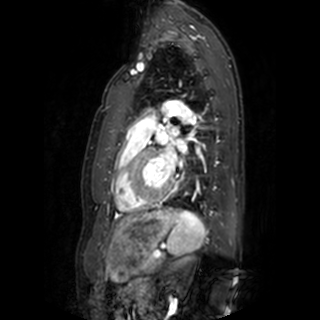 Image size 320x320 | Magnetic resonance
4 left atrium regions are bounded by left=168, top=127, right=178, bottom=136; left=156, top=133, right=166, bottom=143; left=176, top=139, right=187, bottom=152; left=157, top=147, right=176, bottom=174.